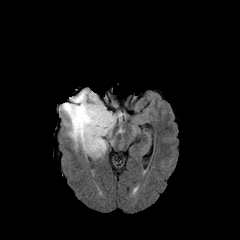
FLAIR MR image.
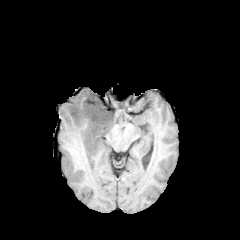
Same slice, T1-weighted MRI.
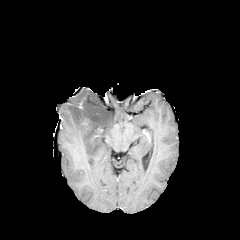
Post-contrast T1-weighted MR image.
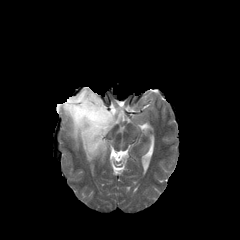
T2-weighted MR image of the same slice.
Brain
Edema at box=[59, 103, 116, 158]; box=[73, 89, 109, 110]; box=[114, 112, 125, 121].
Non-enhancing tumor core at box=[66, 97, 116, 139].